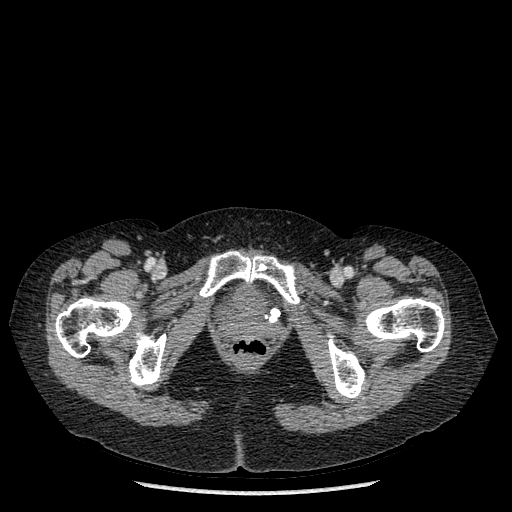 CT scan slice. Image size 512x512.
Bone = bbox=[360, 298, 445, 351]; bbox=[199, 251, 299, 304]; bbox=[54, 297, 166, 388]; bbox=[327, 335, 365, 398].